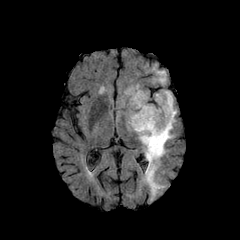
FLAIR magnetic resonance.
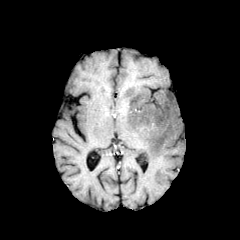
T1-weighted MR image.
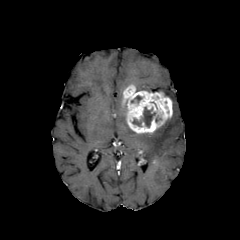
Post-contrast T1-weighted magnetic resonance of the same slice.
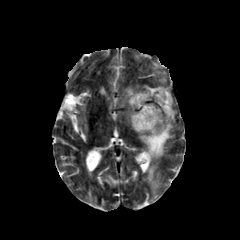
T2-weighted MR image.
Head.
3 edema regions are located at x1=156, y1=70, x2=166, y2=83; x1=162, y1=89, x2=173, y2=99; x1=139, y1=108, x2=176, y2=187. The enhancing tumor is located at x1=123, y1=86, x2=173, y2=134. The non-enhancing tumor core is bounded by x1=144, y1=108, x2=153, y2=126.